Slice index 79; Head
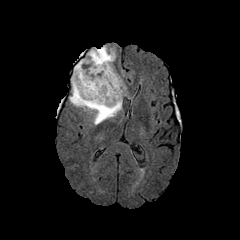
FLAIR MRI.
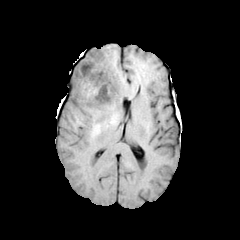
T1-weighted magnetic resonance.
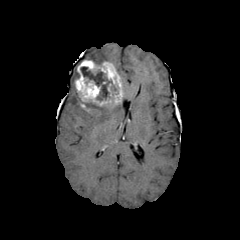
Post-contrast T1-weighted MRI.
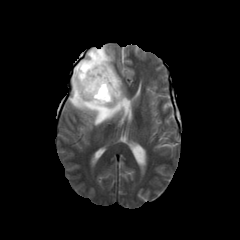
T2-weighted MRI of the same slice.
Non-enhancing tumor core: (left=81, top=67, right=105, bottom=85), (left=97, top=84, right=108, bottom=100).
Edema: (left=85, top=45, right=115, bottom=64), (left=69, top=76, right=122, bottom=125).
Enhancing tumor: (left=73, top=57, right=122, bottom=109).